Image size 512x512. CT image. Abdomen.
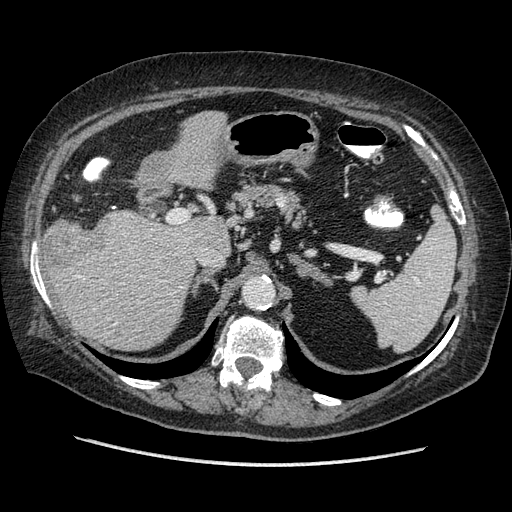
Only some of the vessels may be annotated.
liver tumor: (48, 220, 112, 262)